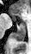
Magnetic resonance | Hippocampus | 31x54 px

{
  "posterior_hippocampus": [
    "box(11, 23, 26, 41)"
  ],
  "anterior_hippocampus": [
    "box(13, 17, 14, 20)",
    "box(22, 21, 23, 23)"
  ]
}